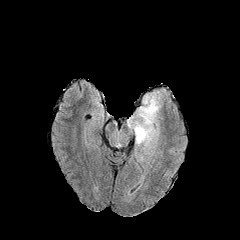
FLAIR MR image.
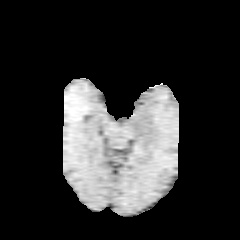
T1-weighted MRI.
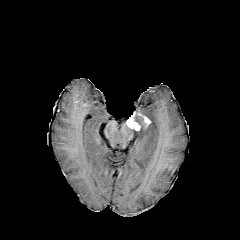
Post-contrast T1-weighted MRI of the same slice.
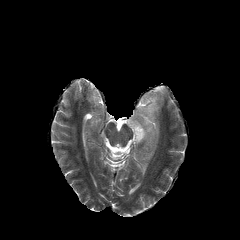
T2-weighted MR image.
Brain. 240x240.
{
  "enhancing_tumor": [
    "(126,107,151,131)"
  ],
  "edema": [
    "(135,89,167,162)"
  ]
}